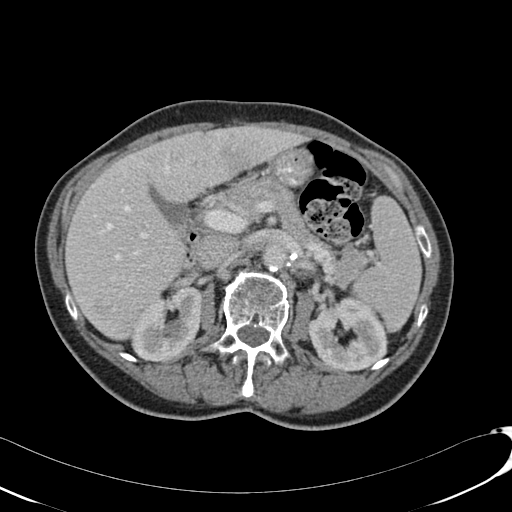
CT scan slice, Abdomen, 512x512
2 focal liver lesion regions are bounded by box=[218, 145, 256, 171]; box=[94, 300, 113, 318]. The liver lies within box=[66, 127, 307, 338]. 2 kidney regions are located at box=[133, 287, 201, 361]; box=[309, 302, 386, 370].